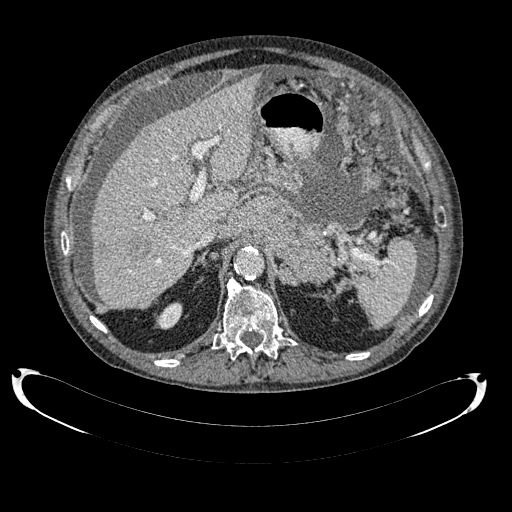

Computed tomography. Liver.

Hepatic lesion at bbox(127, 237, 149, 257); bbox(144, 126, 152, 136); bbox(96, 243, 104, 252).
Liver at bbox(90, 73, 260, 309).
Kidney at bbox(157, 303, 181, 328).